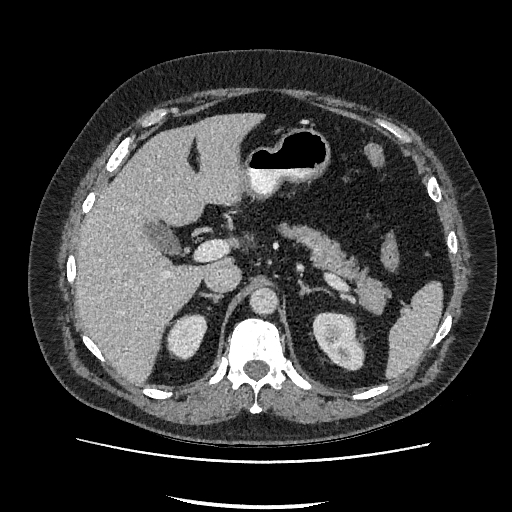
CT scan slice
kidney: region(169, 316, 205, 357); region(314, 314, 362, 368) | liver: region(76, 114, 262, 384)